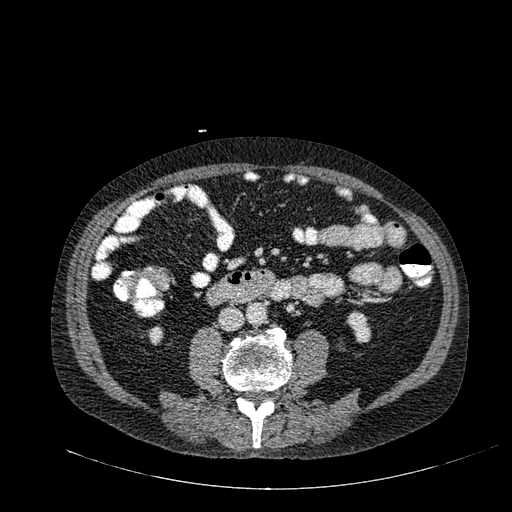
Abdomen | CT | 512x512 px
kidney:
  - 148, 326, 162, 345
  - 346, 311, 370, 343